Brain; Slice index 86; Image width 240 mm
FLAIR magnetic resonance.
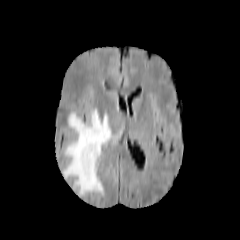
T1-weighted magnetic resonance.
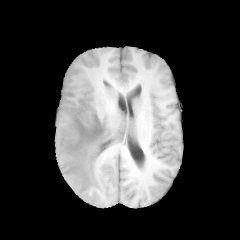
Post-contrast T1-weighted MRI.
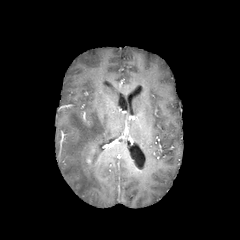
T2-weighted magnetic resonance.
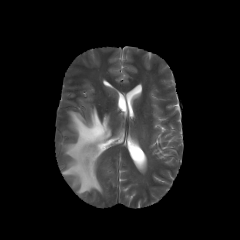
The edema lies within rect(63, 110, 112, 195).